CT slice

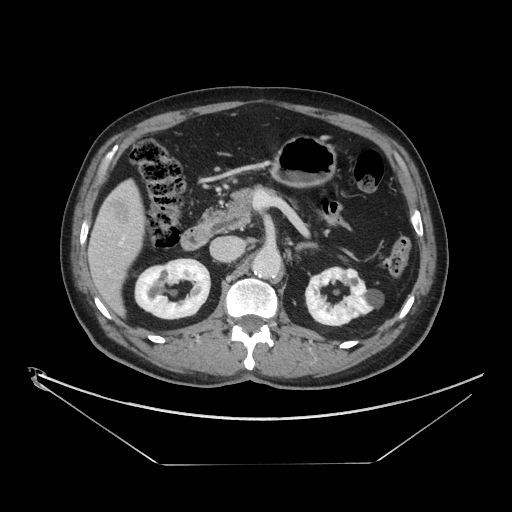
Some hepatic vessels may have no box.
<segmentation>
  <liver_tumor>bbox(108, 198, 132, 225)</liver_tumor>
  <hepatic_vessel>bbox(119, 237, 124, 244); bbox(108, 271, 109, 272)</hepatic_vessel>
</segmentation>